FLAIR MR.
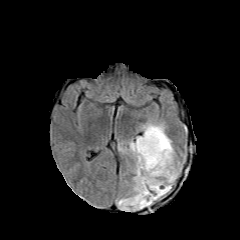
T1-weighted MR.
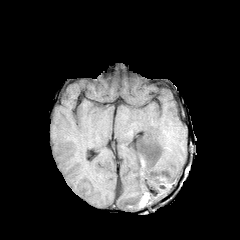
Post-contrast T1-weighted MR.
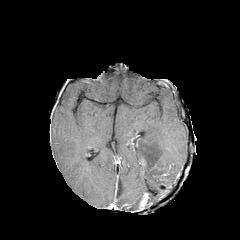
T2-weighted MR.
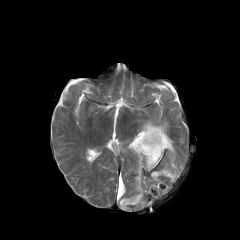
non-enhancing tumor core: l=130, t=133, r=143, b=150 | edema: l=117, t=120, r=181, b=211